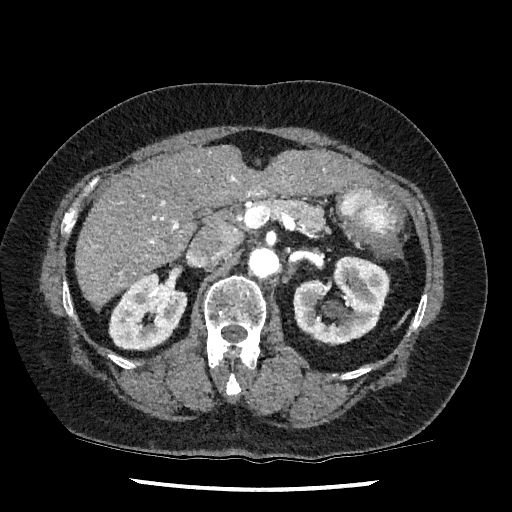
CT. 512x512 px. Segmented structures:
* liver: [75,145,375,309]
* kidney: [294,257,388,343], [109,268,186,349]